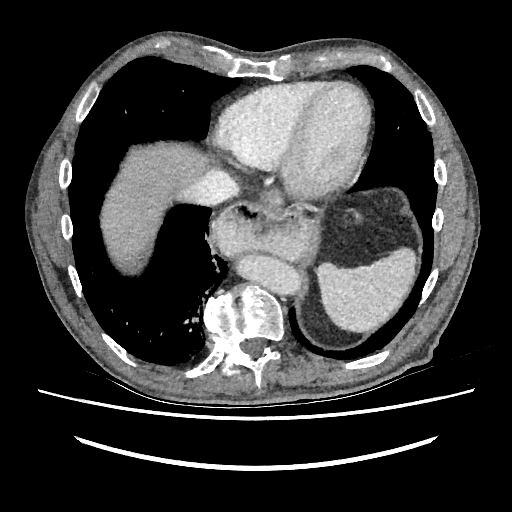
CT scan slice

Liver — [101,143,210,272].
Liver lesion — [120,242,152,271].